Image width 400 mm, Image size 512x512, Computed tomography, Slice index 445
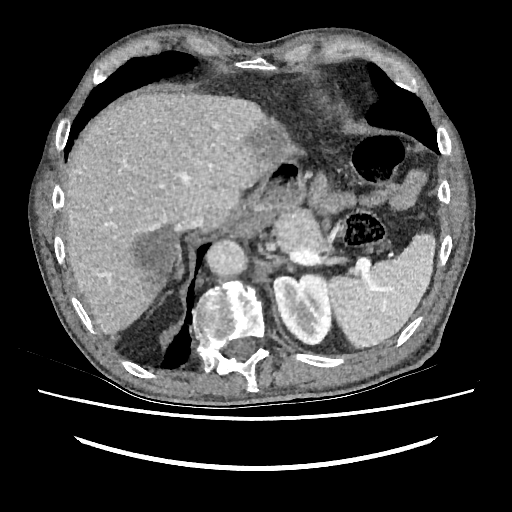 Segmented structures:
• kidney: (x1=274, y1=275, x2=330, y2=344)
• focal liver lesion: (x1=125, y1=224, x2=175, y2=291), (x1=246, y1=120, x2=286, y2=160)
• liver: (x1=66, y1=92, x2=302, y2=333)